Image width 453 mm | CT image | Slice index 52
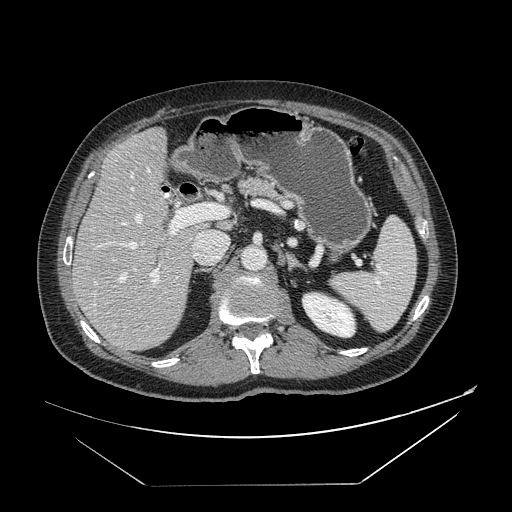
The pancreas appears at bbox(239, 178, 284, 199).